FLAIR MR image.
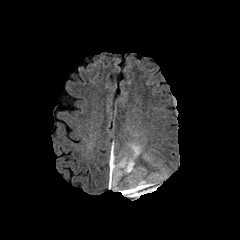
T1-weighted MR.
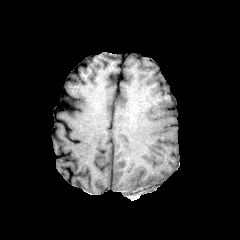
Post-contrast T1-weighted MRI.
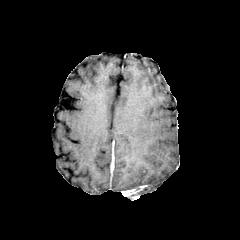
T2-weighted MRI.
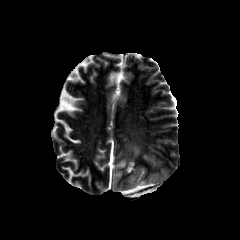
Head
The edema lies within bbox=[109, 156, 158, 197]. The non-enhancing tumor core is bounded by bbox=[131, 184, 146, 197]. The enhancing tumor is located at bbox=[122, 188, 137, 195].